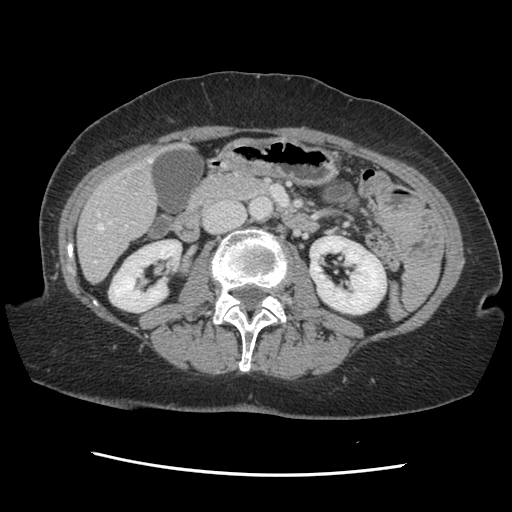
Liver; CT slice
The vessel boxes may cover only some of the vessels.
Liver tumor at bbox(125, 163, 149, 188).
Hepatic vessel at bbox(148, 159, 151, 161); bbox(94, 260, 96, 262); bbox(108, 222, 111, 223); bbox(98, 224, 103, 229); bbox(97, 212, 98, 215).